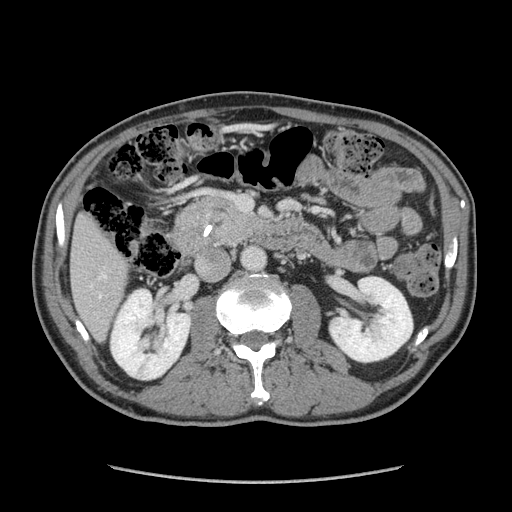

Abdomen | CT scan slice
- pancreas: [177, 193, 264, 246]